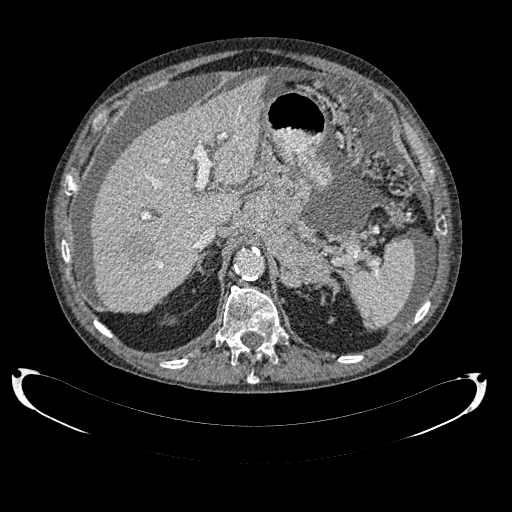
CT image
liver: left=91, top=75, right=267, bottom=311 | hepatic lesion: left=124, top=234, right=152, bottom=260